512x512; CT; Liver
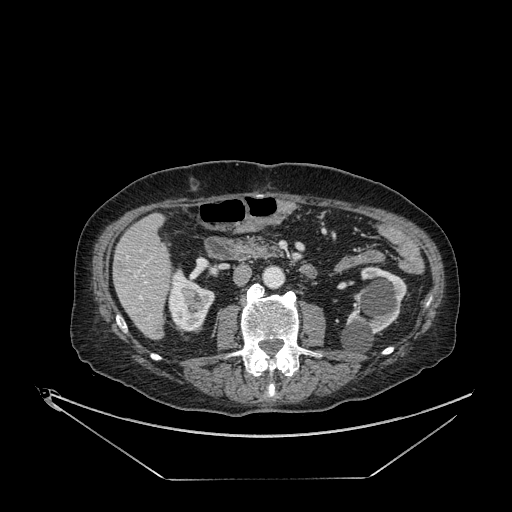 * hepatic lesion: (x1=154, y1=322, x2=162, y2=335), (x1=117, y1=261, x2=124, y2=270)
* kidney: (x1=361, y1=267, x2=406, y2=333), (x1=169, y1=269, x2=214, y2=330), (x1=347, y1=307, x2=364, y2=323)
* liver: (x1=113, y1=214, x2=170, y2=338)